Head; 240x240
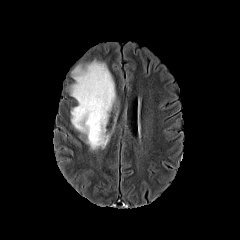
FLAIR MRI.
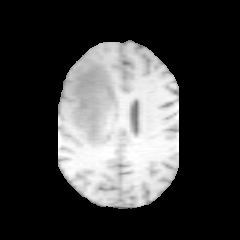
T1-weighted MRI.
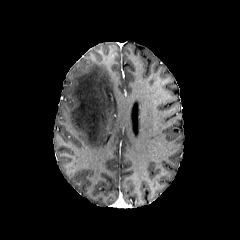
Post-contrast T1-weighted MR image of the same slice.
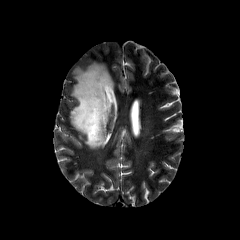
T2-weighted MRI.
Segmented structures:
* edema: [70, 60, 115, 150]